Field of view 500x500 mm; 512x512; CT scan slice; Abdomen
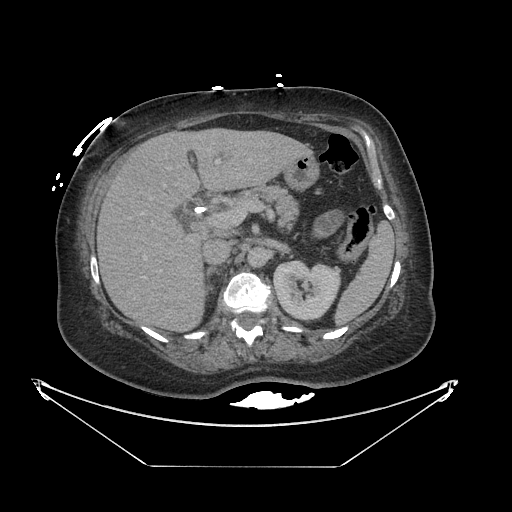

The pancreas appears at region(241, 186, 297, 230).